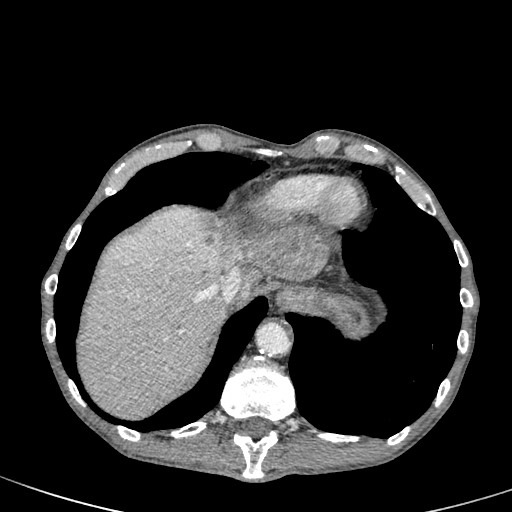

CT scan slice; Image size 512x512
focal liver lesion: [196, 210, 330, 279] | liver: [274, 275, 302, 280], [79, 208, 258, 418]